CT slice; Field of view 360x360 mm; 512x512 px

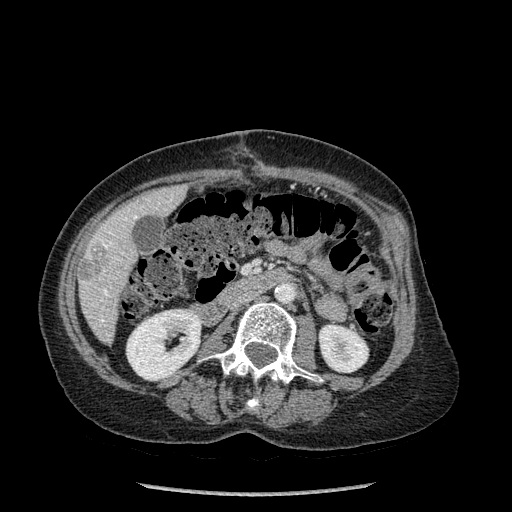 Kidney — <box>319,325,367,372</box>, <box>126,310,200,380</box>.
Liver — <box>77,184,186,342</box>.
Focal liver lesion — <box>79,250,106,278</box>.
Bone — <box>203,301,315,383</box>, <box>247,396,258,410</box>.